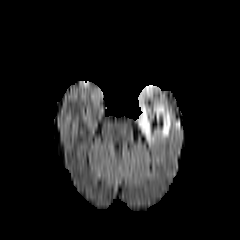
FLAIR MR.
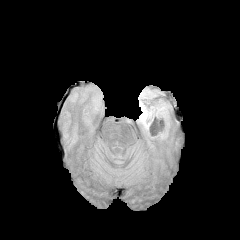
Same slice, T1-weighted MR.
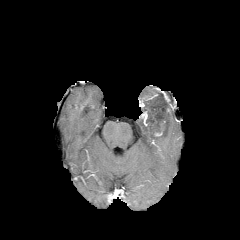
Same slice, post-contrast T1-weighted MR image.
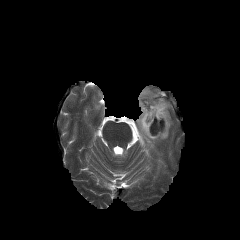
T2-weighted magnetic resonance.
edema: (137, 87, 174, 144)